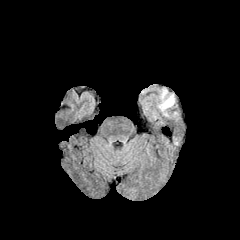
FLAIR MRI.
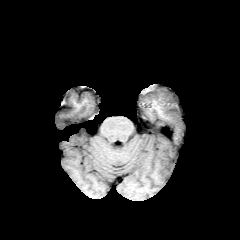
Same slice, T1-weighted MR image.
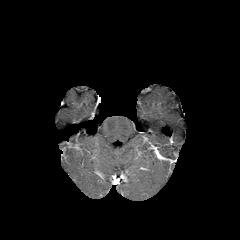
Post-contrast T1-weighted MR image.
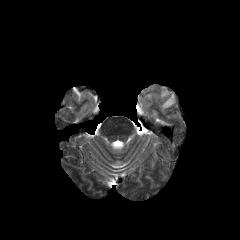
Same slice, T2-weighted MR.
Head.
* edema: box(141, 87, 178, 119)